FLAIR MRI.
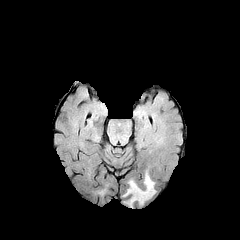
T1-weighted MR.
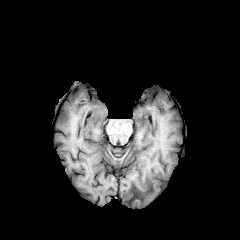
Post-contrast T1-weighted MR image.
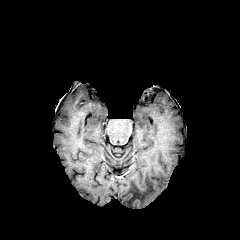
T2-weighted MR.
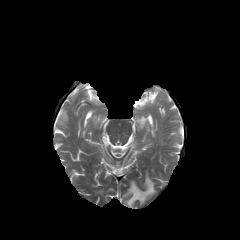
Head | 240x240
<segmentation>
  <edema>123 173 155 207</edema>
</segmentation>